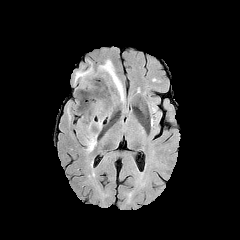
FLAIR magnetic resonance.
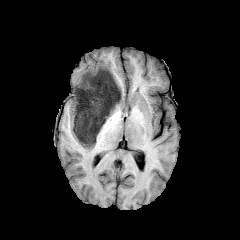
Same slice, T1-weighted magnetic resonance.
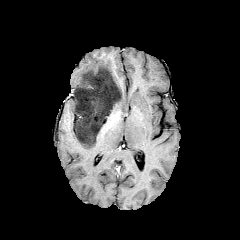
Post-contrast T1-weighted MR.
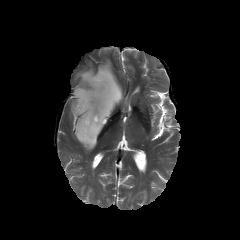
Same slice, T2-weighted magnetic resonance.
Head
Edema = 94,80,103,97; 84,144,96,152; 74,59,125,101.
Non-enhancing tumor core = 75,67,121,146.